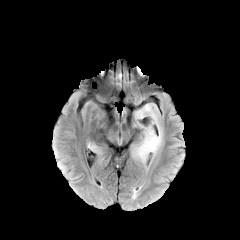
FLAIR MR.
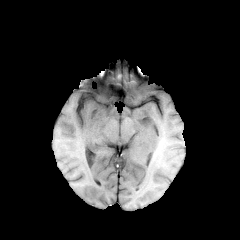
T1-weighted magnetic resonance of the same slice.
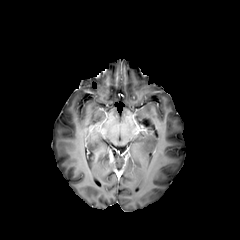
Same slice, post-contrast T1-weighted MRI.
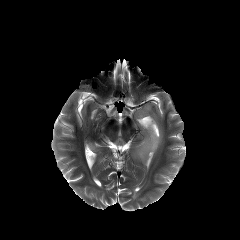
T2-weighted magnetic resonance of the same slice.
<segmentation>
  <edema>[132, 103, 163, 163]</edema>
  <non-enhancing_tumor_core>[137, 123, 147, 134]</non-enhancing_tumor_core>
</segmentation>